FLAIR MR image.
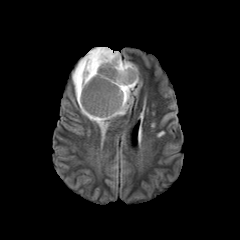
T1-weighted MRI.
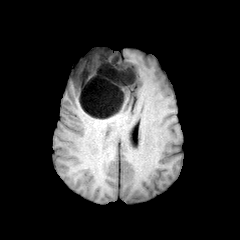
Post-contrast T1-weighted MRI.
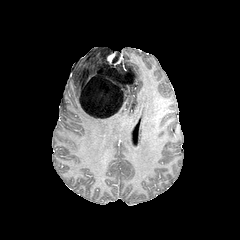
T2-weighted MR.
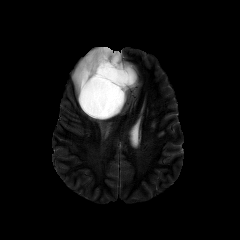
Image size 240x240
{"edema": ["x1=84 y1=47 x2=112 y2=57", "x1=72 y1=54 x2=140 y2=136"], "non-enhancing_tumor_core": ["x1=79 y1=49 x2=135 y2=118"], "enhancing_tumor": ["x1=106 y1=53 x2=115 y2=63"]}